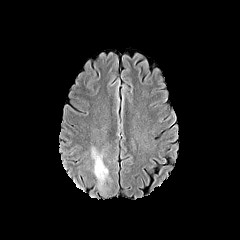
FLAIR MR image.
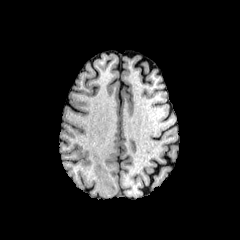
Same slice, T1-weighted magnetic resonance.
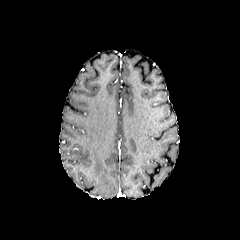
Post-contrast T1-weighted magnetic resonance.
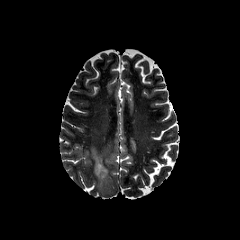
T2-weighted MR image.
Head. 240x240.
The edema is at (x1=92, y1=149, x2=107, y2=180).